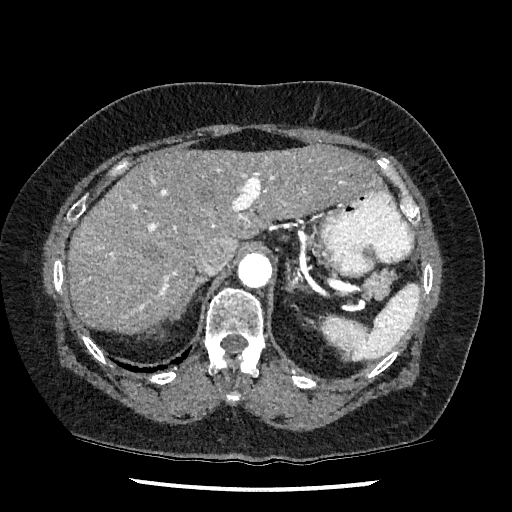 CT image

Liver = {"x1": 68, "y1": 146, "x2": 384, "y2": 331}.